FLAIR MR image.
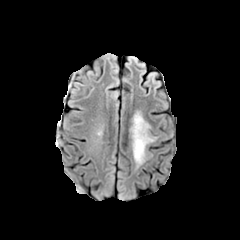
T1-weighted magnetic resonance.
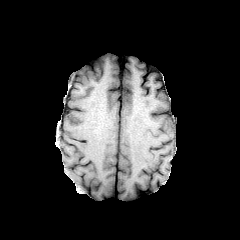
Post-contrast T1-weighted MR.
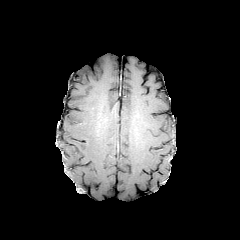
T2-weighted magnetic resonance.
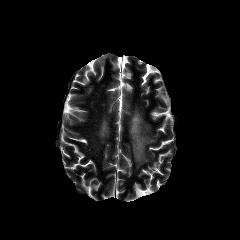
Brain
The edema is at (130,113,154,165).